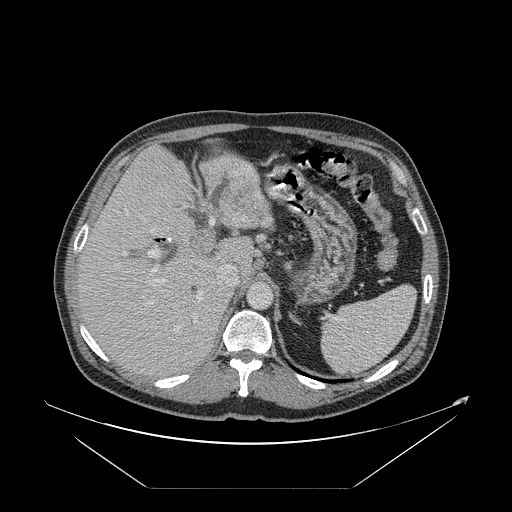
Computed tomography | Abdomen
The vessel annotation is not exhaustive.
The liver tumor is bounded by rect(191, 180, 258, 246). 14 hepatic vessel regions are located at rect(148, 229, 156, 235); rect(175, 326, 178, 331); rect(122, 252, 126, 256); rect(191, 207, 193, 208); rect(202, 202, 204, 205); rect(150, 266, 157, 274); rect(211, 264, 238, 284); rect(196, 291, 202, 301); rect(148, 248, 160, 260); rect(184, 205, 189, 207); rect(193, 312, 199, 323); rect(167, 238, 171, 241); rect(145, 297, 154, 306); rect(147, 277, 165, 286).